Computed tomography.
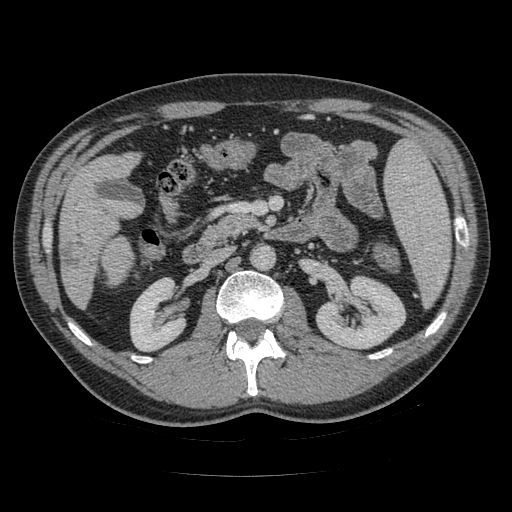
{"pancreas": ["x1=203, y1=214, x2=255, y2=244"]}